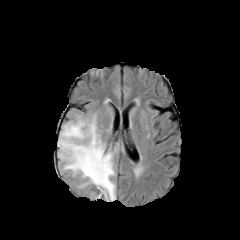
FLAIR MR.
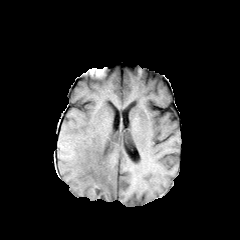
T1-weighted MRI of the same slice.
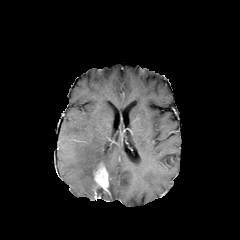
Same slice, post-contrast T1-weighted MR.
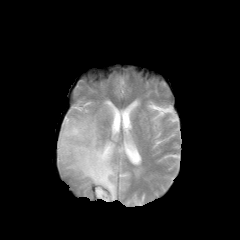
Same slice, T2-weighted magnetic resonance.
Brain
non-enhancing_tumor_core:
  - <bbox>97, 190, 107, 198</bbox>
  - <bbox>93, 162, 105, 177</bbox>
edema:
  - <bbox>58, 114, 119, 200</bbox>
enhancing_tumor:
  - <bbox>94, 166, 108, 191</bbox>